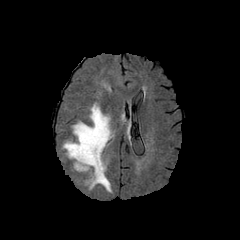
FLAIR MR.
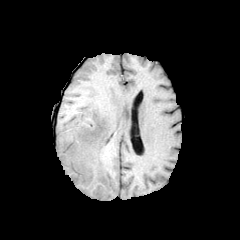
T1-weighted MRI of the same slice.
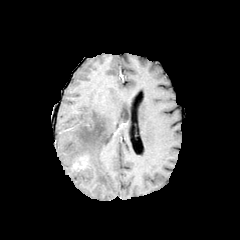
Post-contrast T1-weighted MR image.
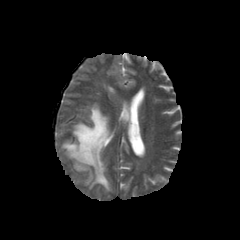
T2-weighted MR image.
Head
* edema: 62, 104, 113, 191
* enhancing tumor: 72, 156, 87, 171